Abdomen. Field of view 382 mm wide, 1.50 mm slice spacing. Slice 100 of 154. Computed tomography.

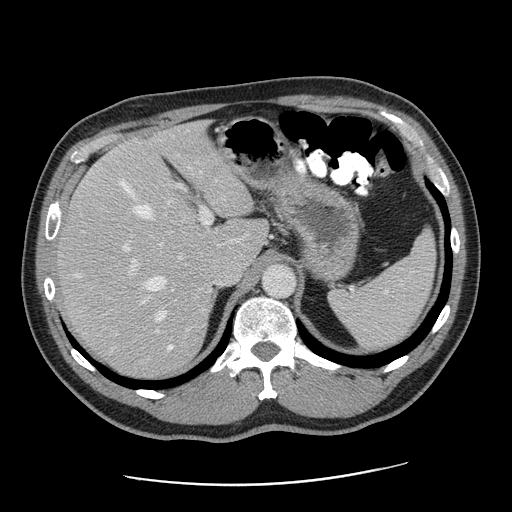
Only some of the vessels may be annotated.
Liver tumor: bounding box <box>138,133,160,140</box>, <box>172,187,185,196</box>.
Hepatic vessel: bounding box <box>77,274,81,276</box>, <box>120,180,130,190</box>, <box>199,208,212,227</box>, <box>132,258,136,268</box>, <box>124,245,129,249</box>, <box>134,204,151,217</box>, <box>156,311,164,320</box>, <box>168,345,173,349</box>, <box>179,254,181,257</box>, <box>145,276,166,289</box>, <box>175,184,180,186</box>, <box>202,244,246,283</box>.